FLAIR MRI.
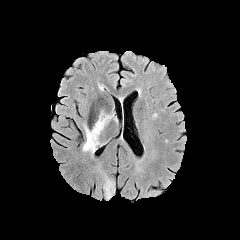
T1-weighted MR.
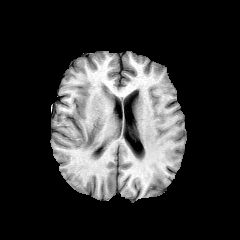
Post-contrast T1-weighted magnetic resonance.
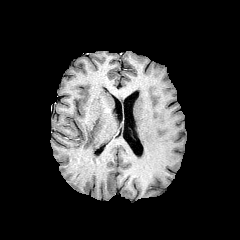
T2-weighted magnetic resonance.
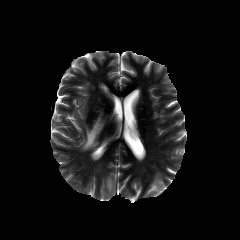
The edema is located at (x1=82, y1=110, x2=114, y2=152).